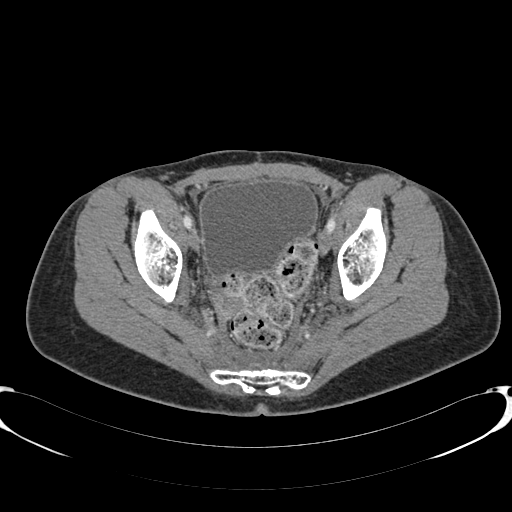 Pelvis, CT slice, 512x512 px

Urinary bladder = <box>202,182,315,275</box>.